CT scan slice

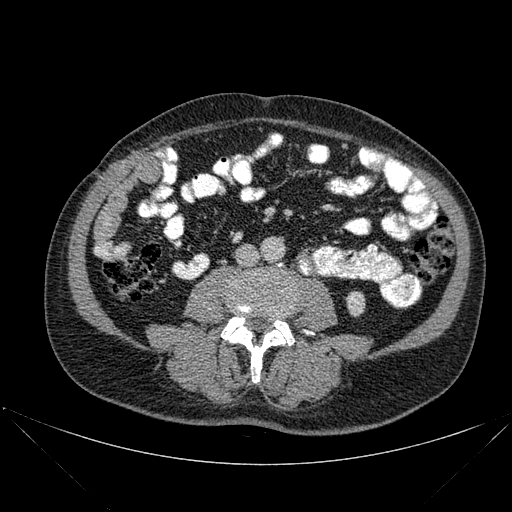
Annotated regions:
- kidney: [x1=347, y1=292, x2=364, y2=315]
- bone: [x1=221, y1=269, x2=295, y2=382]